Slice 64 of 155.
FLAIR MR.
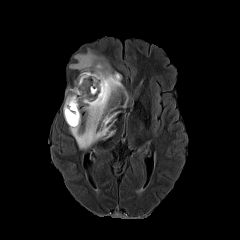
T1-weighted MR image.
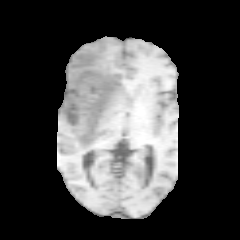
Post-contrast T1-weighted MRI.
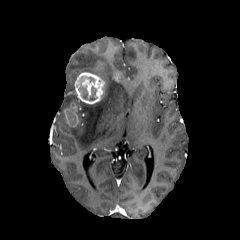
T2-weighted MR image.
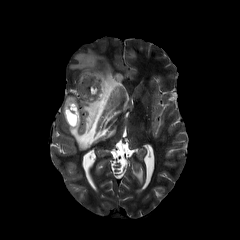
edema:
  - 64:49:128:150
enhancing_tumor:
  - 64:100:80:126
  - 75:72:105:104
non-enhancing_tumor_core:
  - 78:82:96:101